CT slice 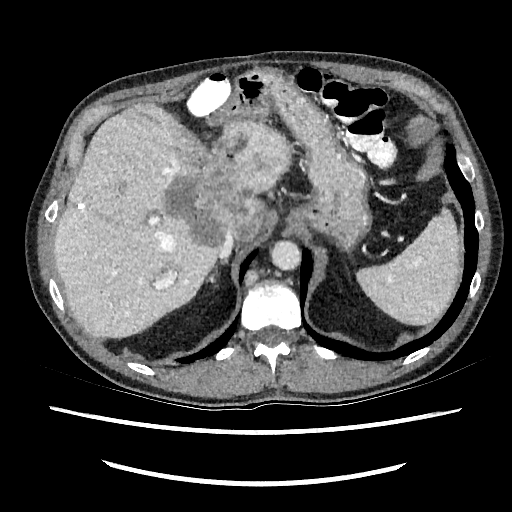 The liver appears at (left=53, top=104, right=292, bottom=338). The focal liver lesion is located at (left=163, top=150, right=264, bottom=246).